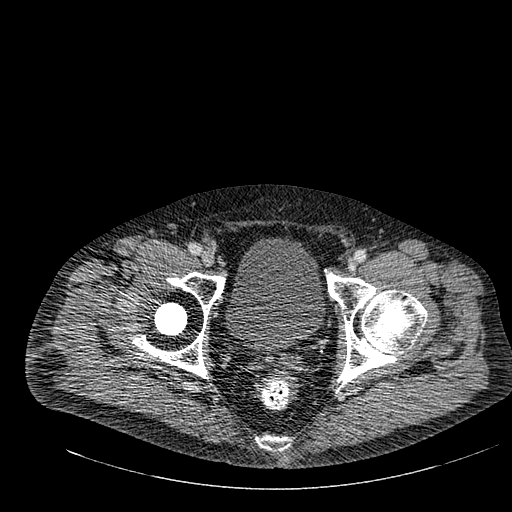
CT image.

Annotated regions:
* urinary bladder: (left=225, top=238, right=325, bottom=351)